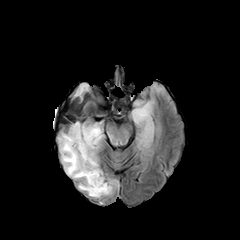
FLAIR magnetic resonance.
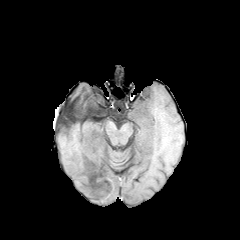
T1-weighted MR image.
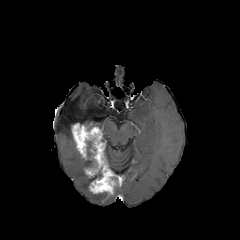
Same slice, post-contrast T1-weighted MR image.
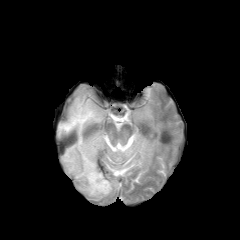
T2-weighted MR image.
Segmented structures:
- non-enhancing tumor core: 83, 141, 99, 167; 90, 156, 121, 187
- enhancing tumor: 84, 165, 99, 177; 72, 123, 103, 165; 89, 172, 117, 193
- edema: 58, 102, 107, 199; 130, 102, 152, 125